Slice 376 of 836, CT slice

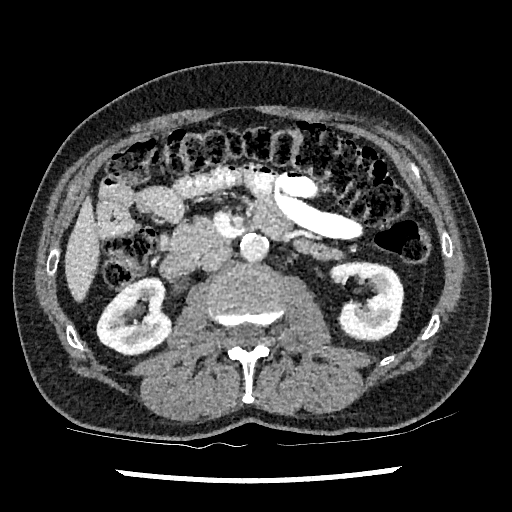 kidney:
  - (left=97, top=279, right=170, bottom=353)
  - (left=333, top=263, right=402, bottom=338)
liver:
  - (left=65, top=196, right=99, bottom=302)